CT image, Field of view 360x360 mm, 512x512 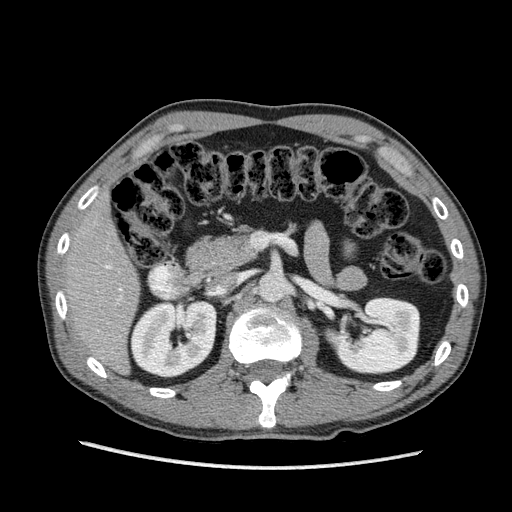 Kidney — {"x1": 332, "y1": 298, "x2": 418, "y2": 372}, {"x1": 132, "y1": 302, "x2": 215, "y2": 375}.
Liver — {"x1": 62, "y1": 194, "x2": 140, "y2": 374}.